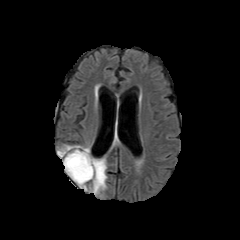
FLAIR MR image.
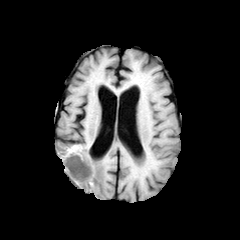
T1-weighted MRI.
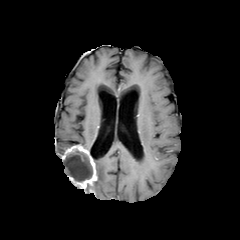
Post-contrast T1-weighted MR image.
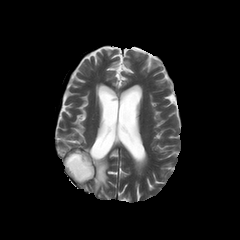
T2-weighted MR of the same slice.
The non-enhancing tumor core is bounded by 62, 148, 92, 185. The enhancing tumor appears at 77, 146, 97, 187. 2 edema regions appear at 57, 146, 71, 155; 85, 157, 107, 193.